Computed tomography. Slice 29/240. Field of view 464 mm wide, 2.50 mm slice spacing. Pelvis.
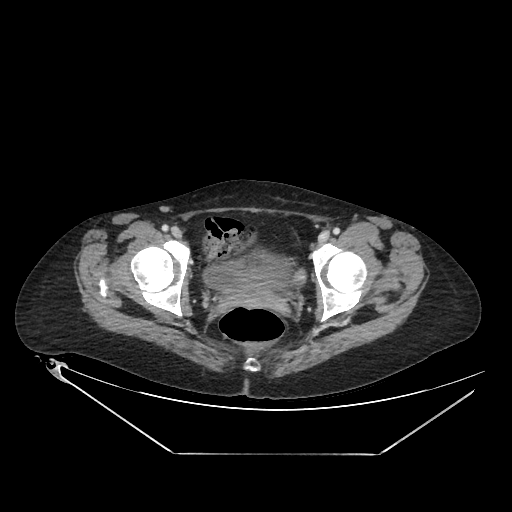

urinary bladder: box(202, 248, 296, 295)